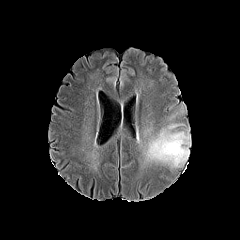
FLAIR MRI.
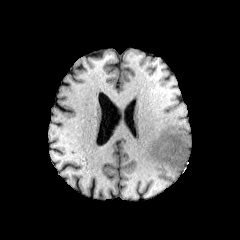
T1-weighted magnetic resonance of the same slice.
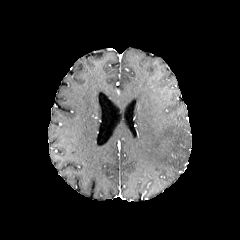
Post-contrast T1-weighted MRI.
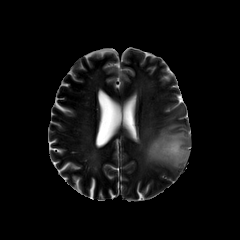
Same slice, T2-weighted magnetic resonance.
Head
<segmentation>
  <edema>(147,130,190,166)</edema>
</segmentation>